FLAIR MR.
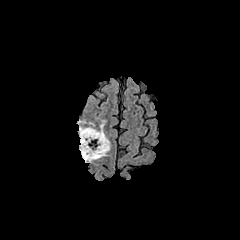
T1-weighted MR image.
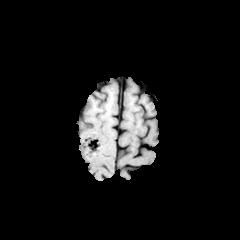
Post-contrast T1-weighted MR image.
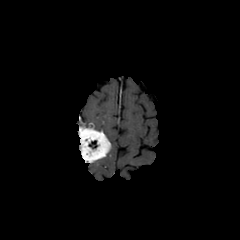
T2-weighted MR.
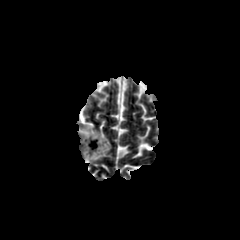
Segmented structures:
• enhancing tumor: 78 124 110 162
• non-enhancing tumor core: 88 140 97 148
• edema: 94 121 105 133